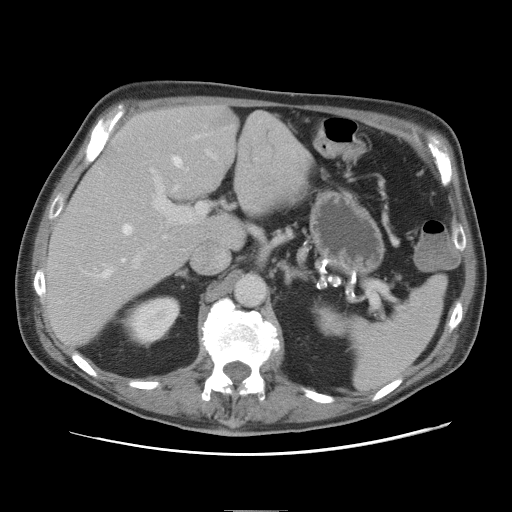

CT, Abdomen
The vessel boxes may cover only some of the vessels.
Hepatic vessel at [x1=196, y1=134, x2=207, y2=138], [x1=99, y1=264, x2=111, y2=277], [x1=197, y1=203, x2=200, y2=208], [x1=173, y1=157, x2=182, y2=166], [x1=207, y1=152, x2=213, y2=156], [x1=134, y1=256, x2=140, y2=266], [x1=155, y1=177, x2=178, y2=211], [x1=164, y1=235, x2=167, y2=239], [x1=151, y1=169, x2=155, y2=172], [x1=174, y1=186, x2=178, y2=190], [x1=122, y1=259, x2=125, y2=262], [x1=123, y1=224, x2=132, y2=234].